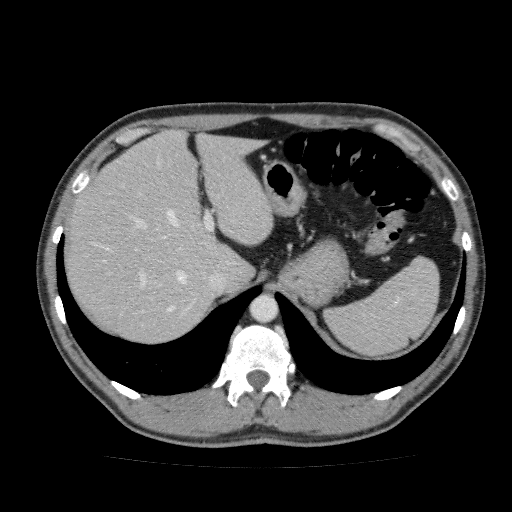

Computed tomography
Liver = 66, 128, 274, 345.